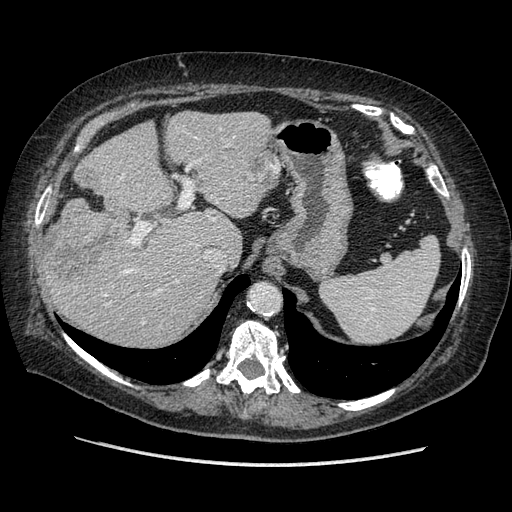

512x512. Liver. CT slice. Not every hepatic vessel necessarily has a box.
Liver tumor at (left=47, top=208, right=119, bottom=273).
Hepatic vessel at (left=186, top=166, right=189, bottom=169), (left=158, top=289, right=162, bottom=290), (left=179, top=196, right=191, bottom=207), (left=129, top=221, right=151, bottom=244).